FLAIR MR image.
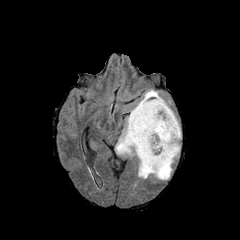
T1-weighted MR image.
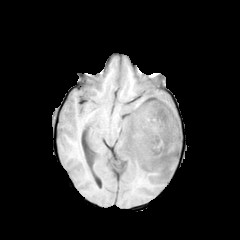
Post-contrast T1-weighted magnetic resonance.
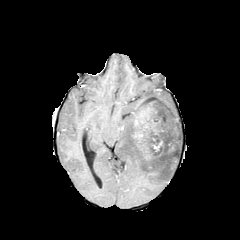
T2-weighted magnetic resonance.
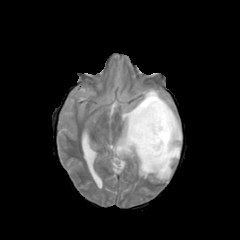
Head
Non-enhancing tumor core at box=[130, 96, 179, 160].
Edema at box=[115, 89, 181, 180].
Enhancing tumor at box=[133, 107, 156, 143].